FLAIR MRI.
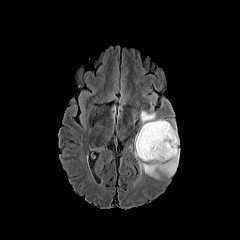
T1-weighted magnetic resonance.
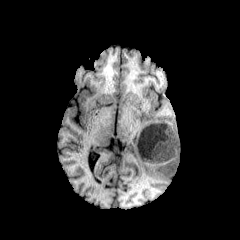
Post-contrast T1-weighted MR.
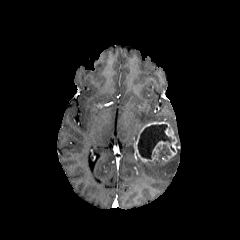
T2-weighted magnetic resonance.
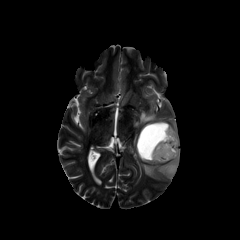
240x240
enhancing tumor: rect(136, 122, 177, 162) | non-enhancing tumor core: rect(159, 144, 170, 160); rect(137, 124, 171, 159) | edema: rect(137, 97, 179, 178)